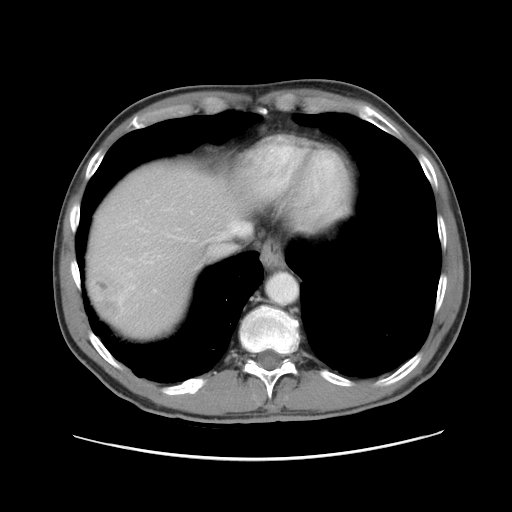
CT slice. Abdomen.

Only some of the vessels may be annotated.
Liver tumor: bounding box [95,280,122,317].
Hepatic vessel: bounding box [230,223,235,225], [133,221,136,221].